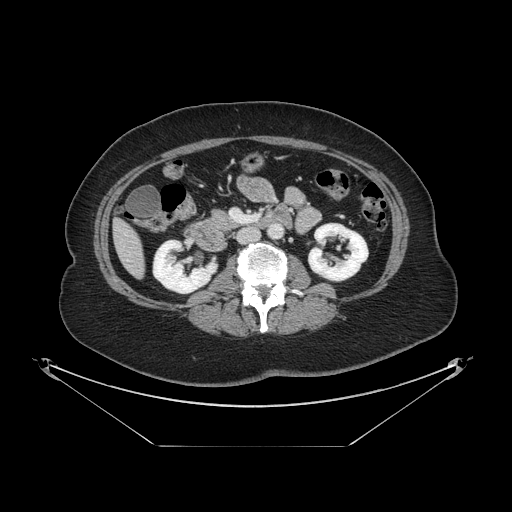

CT | Abdomen
The pancreas is at bbox(212, 210, 240, 233).